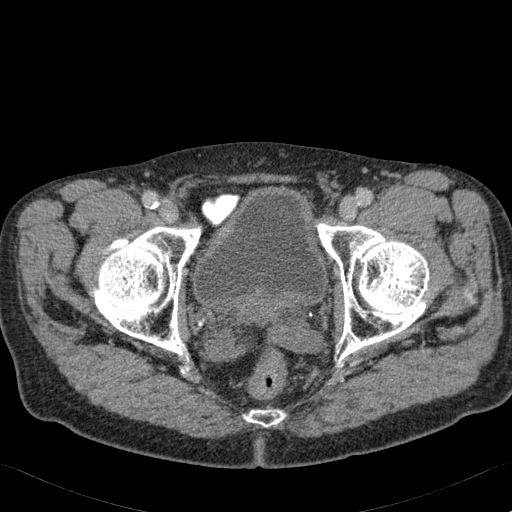
Lower abdomen, CT
The urinary bladder appears at (196, 193, 330, 306).